Slice 51/106. Abdomen. CT image.

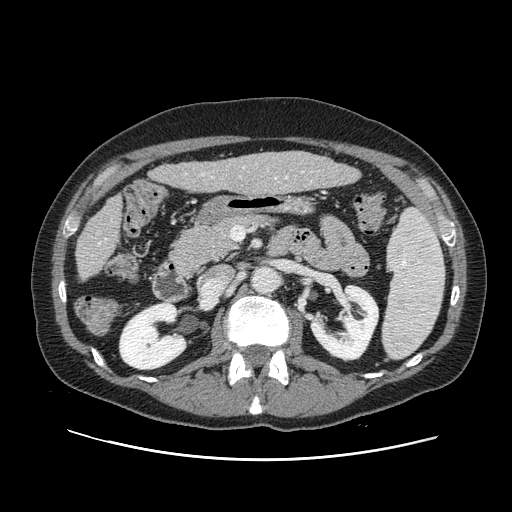 pancreas:
  - 169,215,274,277